Image size 240x240
FLAIR MR.
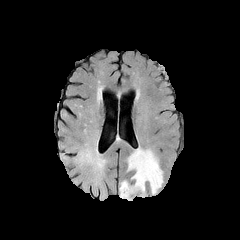
T1-weighted MR.
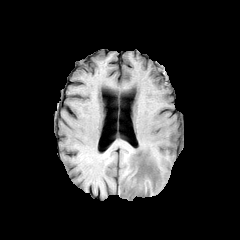
Post-contrast T1-weighted MR.
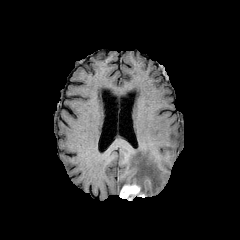
T2-weighted MR image.
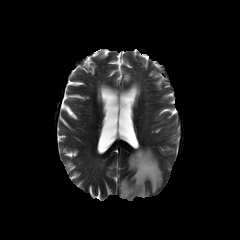
<segmentation>
  <edema>(x1=128, y1=147, x2=162, y2=194)</edema>
  <enhancing_tumor>(x1=120, y1=184, x2=141, y2=200)</enhancing_tumor>
</segmentation>